Brain | 240x240 px
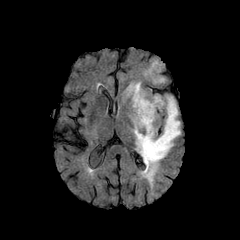
FLAIR MR image.
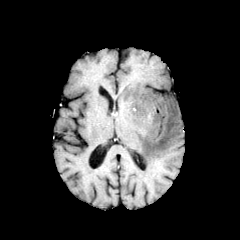
T1-weighted MR.
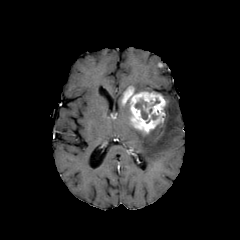
Post-contrast T1-weighted magnetic resonance of the same slice.
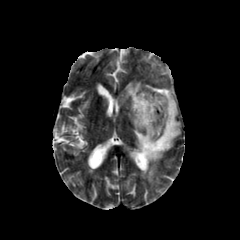
T2-weighted MR image.
enhancing_tumor:
  - {"x1": 123, "y1": 86, "x2": 168, "y2": 134}
edema:
  - {"x1": 133, "y1": 94, "x2": 180, "y2": 183}
  - {"x1": 129, "y1": 82, "x2": 141, "y2": 92}